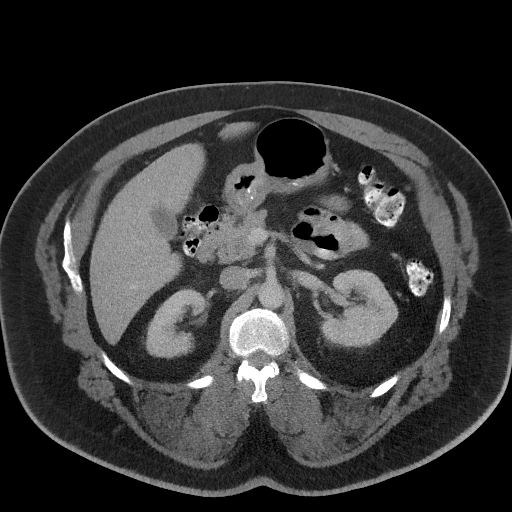

CT slice
<segmentation>
  <pancreas>left=199, top=211, right=266, bottom=262</pancreas>
</segmentation>